Computed tomography

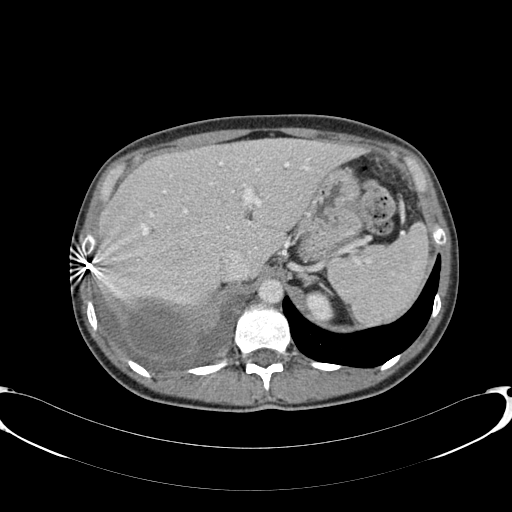 kidney:
  - region(307, 295, 331, 319)
liver:
  - region(95, 139, 367, 307)